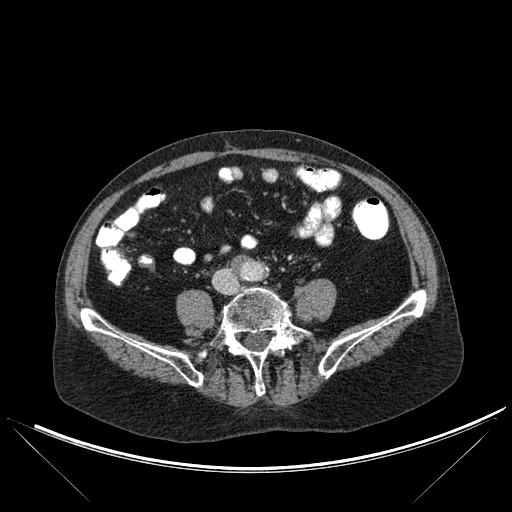
CT slice

bone: [221,288,307,395], [319,290,426,377], [80,308,202,386]